MRI; Medial temporal lobe; Slice index 25 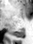
• posterior hippocampus: [13,29,24,37]